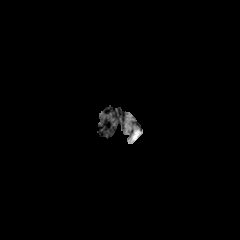
FLAIR MR.
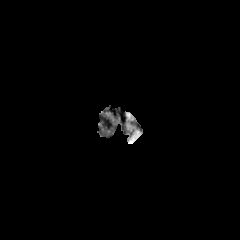
T1-weighted MR image.
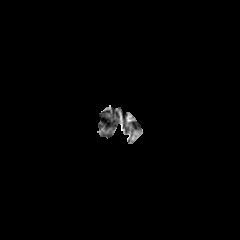
Post-contrast T1-weighted MR image.
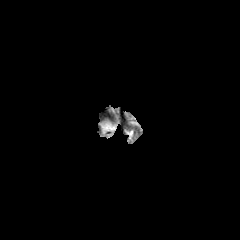
Same slice, T2-weighted MR image.
Head.
<segmentation>
  <edema><bbox>132, 128, 138, 140</bbox></edema>
</segmentation>